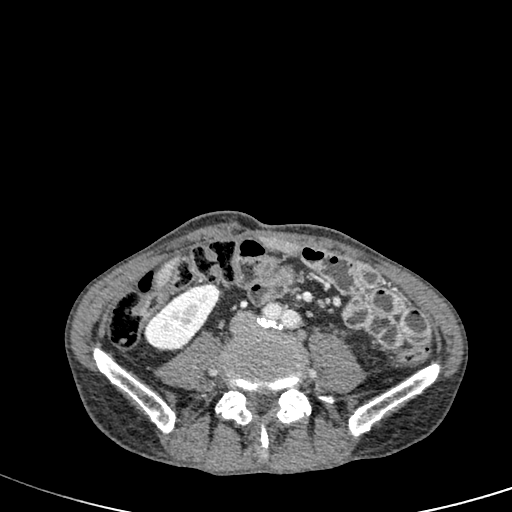

CT slice | Liver | Image size 512x512
liver: [157,262,173,284] | kidney: [145,285,218,348]